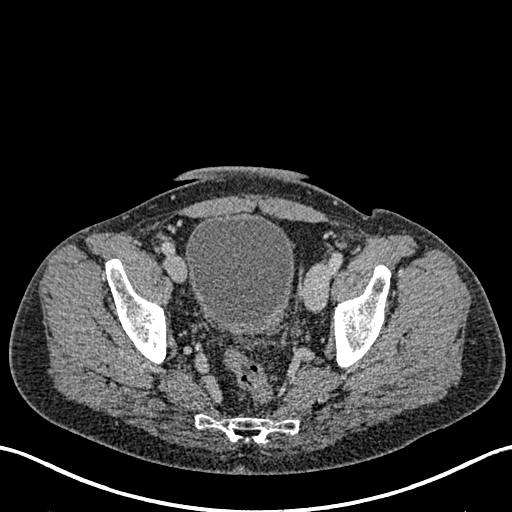 Image size 512x512 | CT image | Pelvis

Urinary bladder at {"x1": 185, "y1": 215, "x2": 294, "y2": 335}.